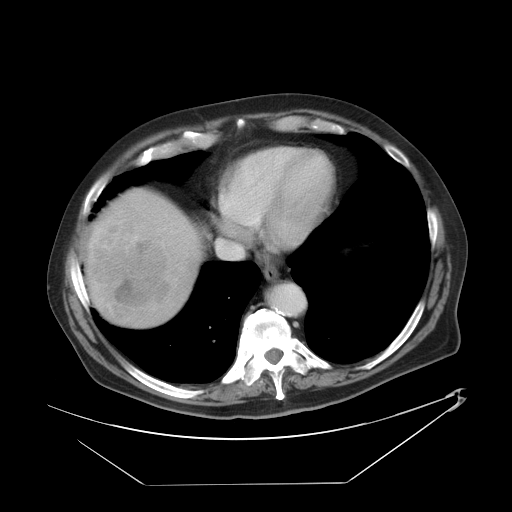 CT scan slice

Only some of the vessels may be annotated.
The hepatic vessel is at box=[217, 240, 242, 258]. The liver tumor appears at box=[90, 223, 170, 316].